CT slice
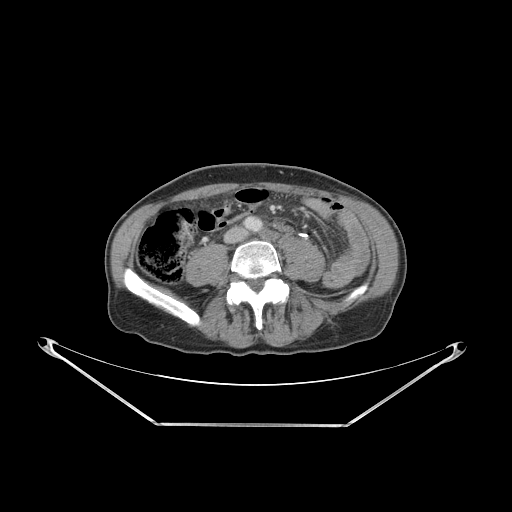
Bone at bbox=[227, 241, 288, 329]; bbox=[348, 286, 366, 299]; bbox=[124, 269, 199, 324].